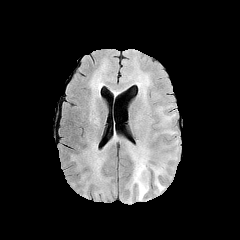
FLAIR MR.
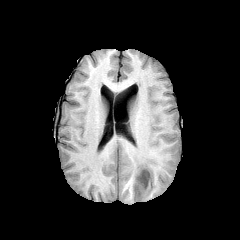
T1-weighted magnetic resonance.
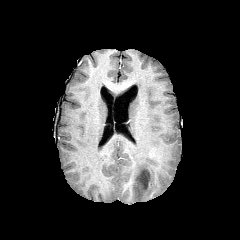
Same slice, post-contrast T1-weighted MR.
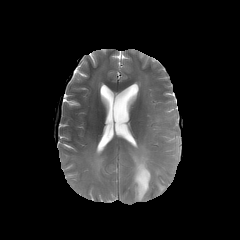
T2-weighted MR image of the same slice.
2 edema regions are located at rect(129, 146, 165, 200); rect(82, 144, 104, 178). The non-enhancing tumor core lies within rect(136, 169, 149, 191).